Abdomen | CT scan slice

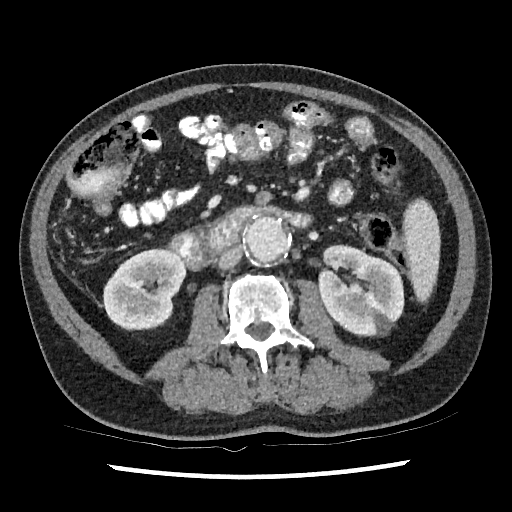
<segmentation>
  <kidney>(319,245,403,335), (104,249,185,329)</kidney>
</segmentation>